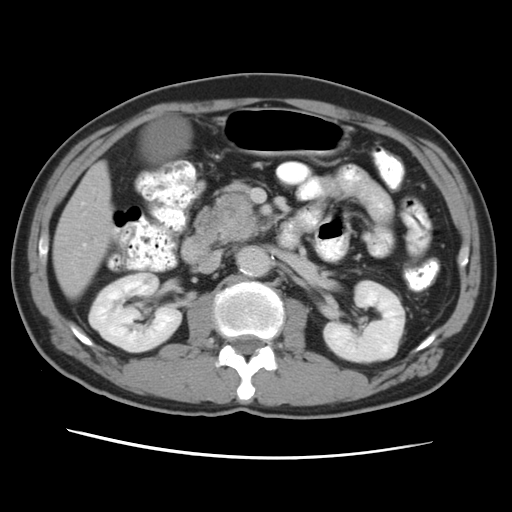

Computed tomography
pancreatic tumor: (222,216,254,240) | pancreas: (208,189,260,244)